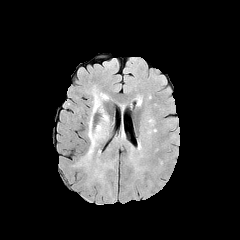
FLAIR MR.
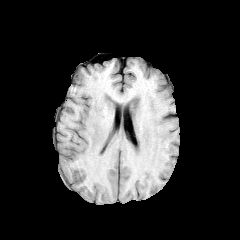
T1-weighted MR image.
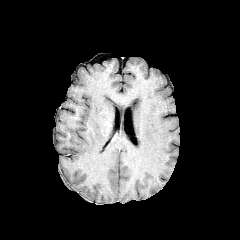
Post-contrast T1-weighted MRI.
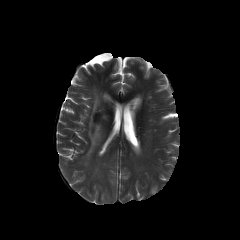
T2-weighted magnetic resonance.
Brain
Edema at <bbox>75, 86, 109, 166</bbox>.